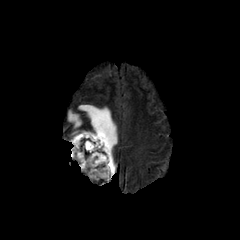
FLAIR MRI.
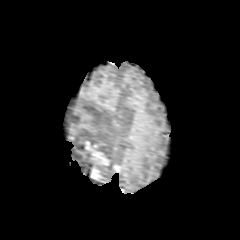
T1-weighted magnetic resonance.
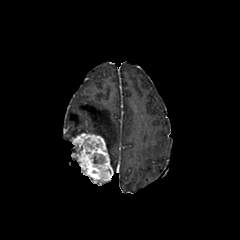
Post-contrast T1-weighted MRI.
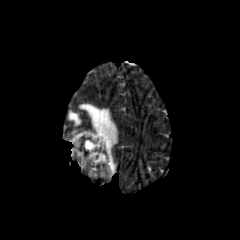
T2-weighted MR image.
Head
The enhancing tumor lies within box=[70, 131, 113, 183]. 2 edema regions are located at box=[68, 111, 81, 127]; box=[79, 104, 117, 173].